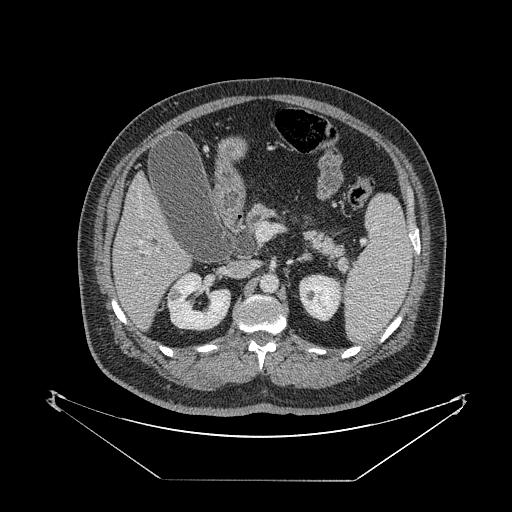 CT slice.
{"pancreas": ["x1=247, y1=206, x2=274, y2=231", "x1=306, y1=226, x2=347, y2=270"]}